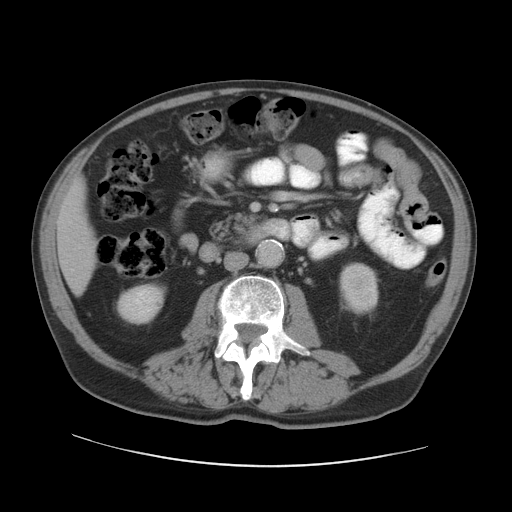

Computed tomography

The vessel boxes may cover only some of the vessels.
• hepatic vessel: [78, 245, 81, 247], [59, 217, 62, 223], [69, 221, 71, 223], [72, 269, 73, 271]